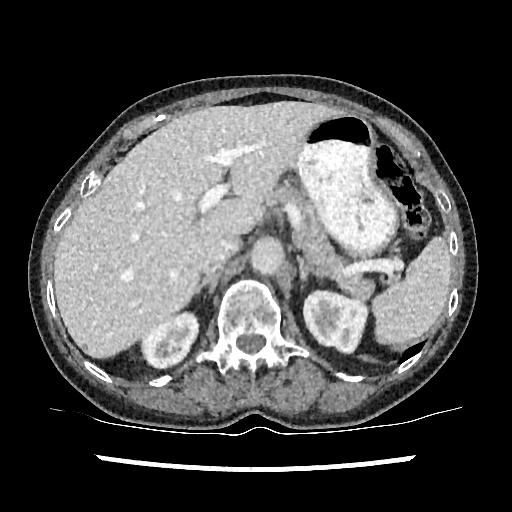 Computed tomography

kidney:
  - box=[144, 314, 197, 371]
  - box=[304, 292, 366, 351]
liver:
  - box=[54, 102, 345, 356]